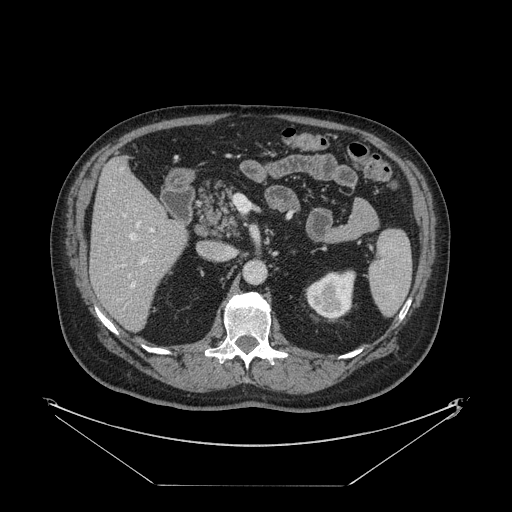

Computed tomography. Abdomen. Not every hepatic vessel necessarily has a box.
Hepatic vessel — left=140, top=259, right=144, bottom=262; left=123, top=214, right=125, bottom=215; left=150, top=228, right=152, bottom=230; left=128, top=274, right=130, bottom=276.